Slice index 78; CT image; Field of view 418x418 mm 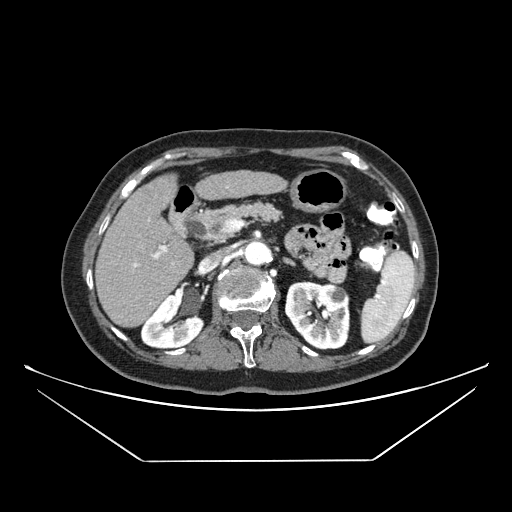
- pancreas: (x1=185, y1=201, x2=283, y2=248)